MR image, Slice index 24, Hippocampus 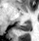

Posterior hippocampus at 18 21 31 31.